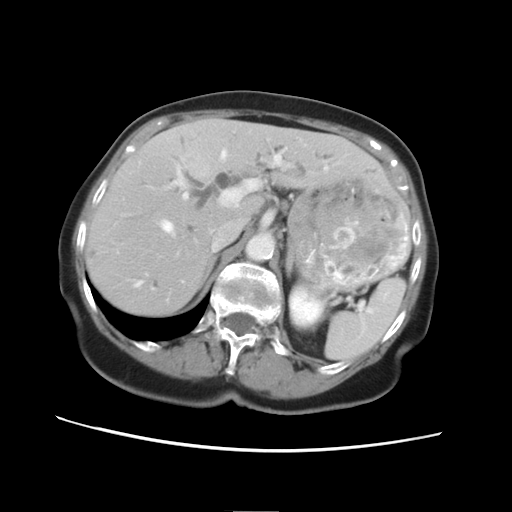
CT scan slice, Liver

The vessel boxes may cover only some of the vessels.
The liver tumor lies within <bbox>191, 151, 209, 173</bbox>. 5 hepatic vessel regions are bounded by <bbox>220, 180, 259, 205</bbox>, <bbox>183, 192, 187, 198</bbox>, <bbox>162, 222, 172, 231</bbox>, <bbox>175, 166, 185, 187</bbox>, <bbox>273, 154, 281, 165</bbox>.